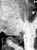 MR image | Medial temporal lobe
Annotated regions:
* posterior hippocampus: (7, 33, 22, 44)